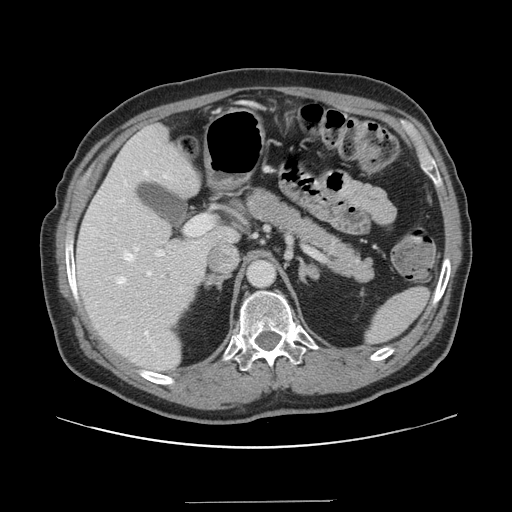
Computed tomography
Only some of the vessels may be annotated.
8 hepatic vessel regions appear at box=[128, 331, 130, 332]; box=[147, 272, 150, 275]; box=[144, 170, 147, 174]; box=[117, 277, 125, 283]; box=[144, 330, 155, 350]; box=[155, 250, 164, 256]; box=[185, 215, 211, 235]; box=[124, 252, 133, 261].